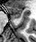

MR | Hippocampus
<segmentation>
  <anterior_hippocampus>bbox=[7, 7, 22, 17]</anterior_hippocampus>
</segmentation>